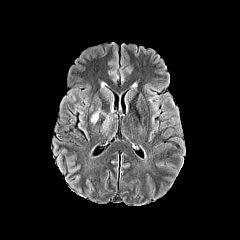
FLAIR MR image.
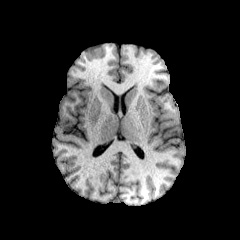
T1-weighted MR image.
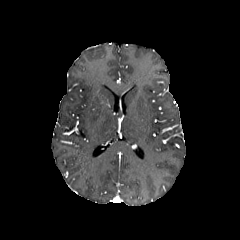
Post-contrast T1-weighted magnetic resonance.
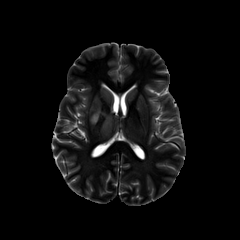
Same slice, T2-weighted MRI.
{"edema": ["box(101, 112, 112, 132)", "box(90, 108, 106, 125)"]}